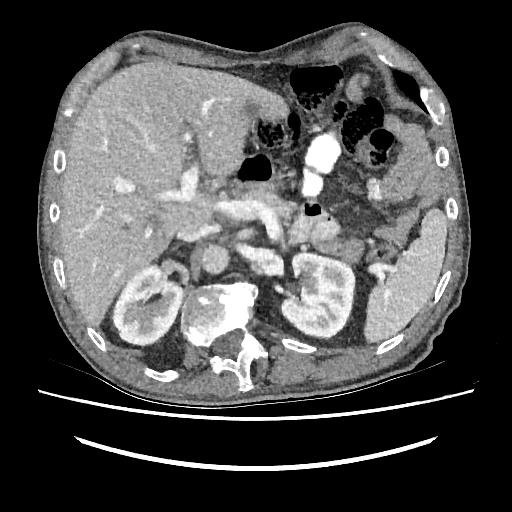
CT scan slice, Image size 512x512, Liver
Liver at [62,62,288,325].
Hepatic lesion at [148,215,158,226], [243,102,260,117].
Kidney at [282,253,354,336], [113,266,182,344].